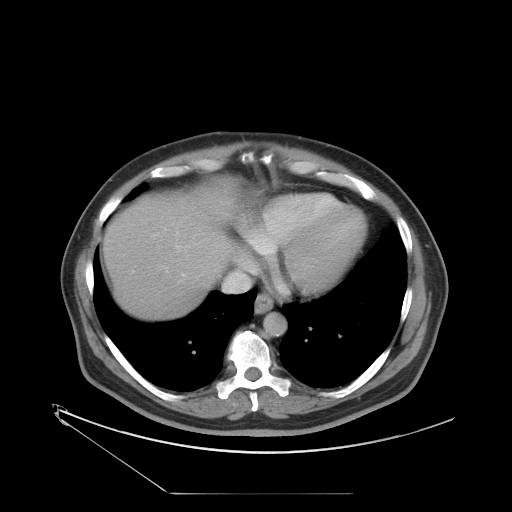 Liver. Computed tomography.
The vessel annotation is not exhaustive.
9 hepatic vessel regions are located at [x1=176, y1=245, x2=188, y2=252], [x1=215, y1=243, x2=227, y2=250], [x1=196, y1=242, x2=199, y2=243], [x1=162, y1=265, x2=167, y2=271], [x1=164, y1=228, x2=167, y2=231], [x1=179, y1=274, x2=185, y2=281], [x1=214, y1=263, x2=219, y2=268], [x1=153, y1=233, x2=159, y2=237], [x1=223, y1=274, x2=247, y2=292].